Slice 21 of 37, Medial temporal lobe, Magnetic resonance

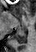
Posterior hippocampus = [x1=14, y1=29, x2=26, y2=43].